MRI, Medial temporal lobe, Slice 18/37, 34x51
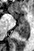
Segmented structures:
• posterior hippocampus: 16:23:28:38
• anterior hippocampus: 11:11:13:12, 22:18:24:22